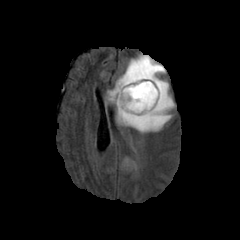
FLAIR magnetic resonance.
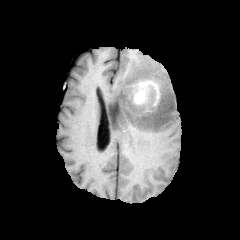
T1-weighted magnetic resonance.
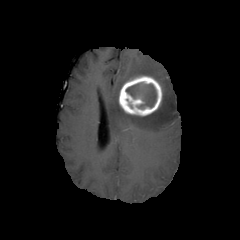
Post-contrast T1-weighted MRI.
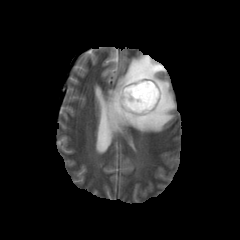
T2-weighted MR image of the same slice.
240x240. Head.
Edema = (109,56,174,132).
Non-enhancing tumor core = (114,91,123,111), (126,84,156,107), (137,93,165,118).
Enhancing tumor = (118,75,163,116).